240x240. Head.
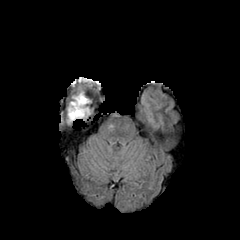
FLAIR MRI.
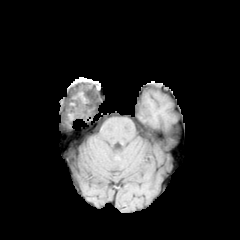
T1-weighted MR image.
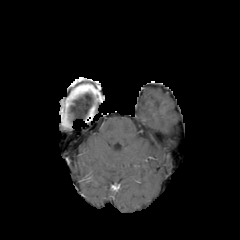
Post-contrast T1-weighted MRI.
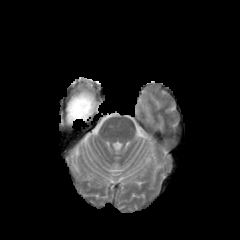
T2-weighted MR.
Non-enhancing tumor core — box(68, 108, 87, 120).
Edema — box(68, 86, 91, 115).